Image size 240x240 | Head | Slice index 64
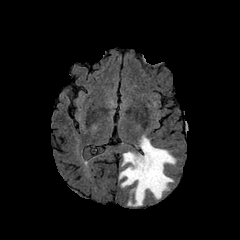
FLAIR magnetic resonance.
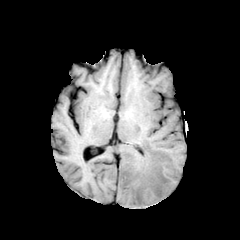
Same slice, T1-weighted MR image.
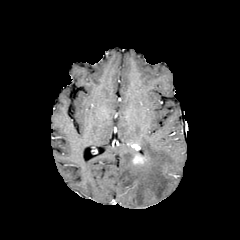
Same slice, post-contrast T1-weighted magnetic resonance.
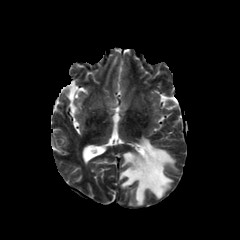
T2-weighted MRI of the same slice.
Edema: bounding box left=119, top=135, right=176, bottom=206.
Enhancing tumor: bounding box left=131, top=152, right=150, bottom=165.